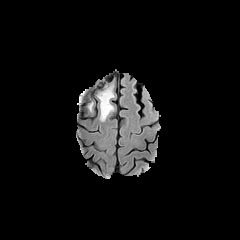
FLAIR MR image.
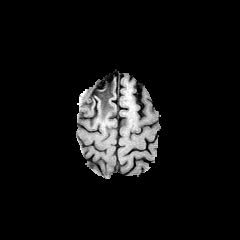
T1-weighted MR.
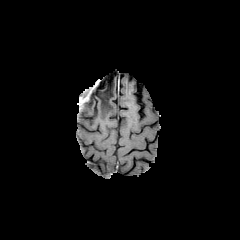
Same slice, post-contrast T1-weighted MRI.
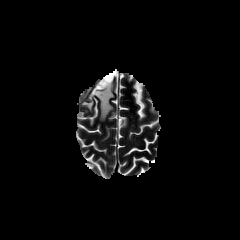
Same slice, T2-weighted MR.
Head.
Findings:
- non-enhancing tumor core: 94, 82, 112, 109
- edema: 79, 82, 115, 121